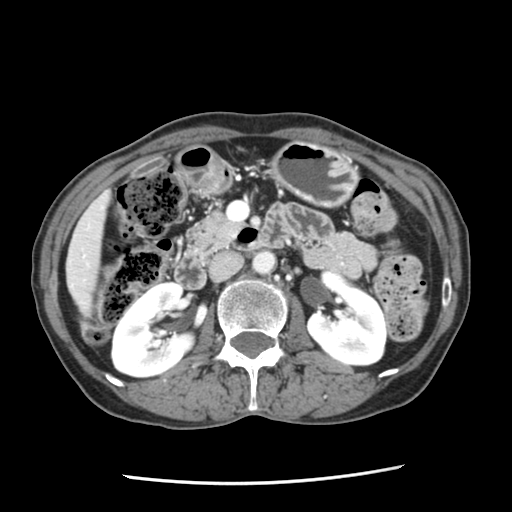

CT
{"pancreas": ["(left=194, top=207, right=244, bottom=256)"]}